CT slice. Image size 512x512. Slice 43 of 95.
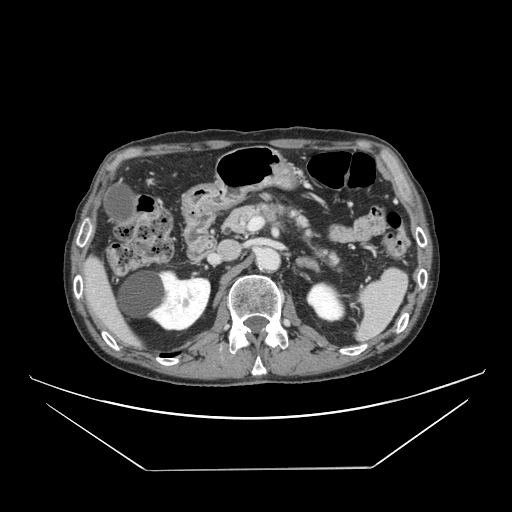 The pancreas lies within 220,202,346,275.